CT image; Slice 163 of 289; Chest

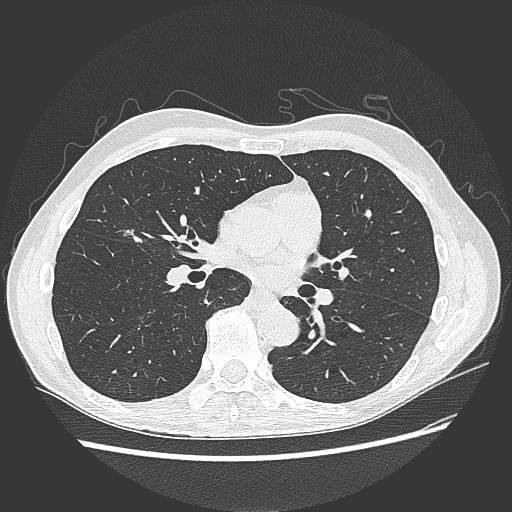

<segmentation>
  <lung_tumor>(123,229,146,243)</lung_tumor>
</segmentation>